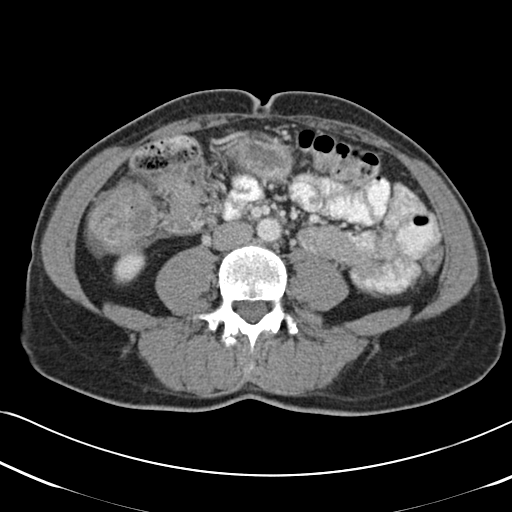 CT slice
colon_tumor:
  - (x1=89, y1=180, x2=160, y2=251)
  - (x1=155, y1=170, x2=202, y2=228)